Slice index 140; CT image; 512x512 px
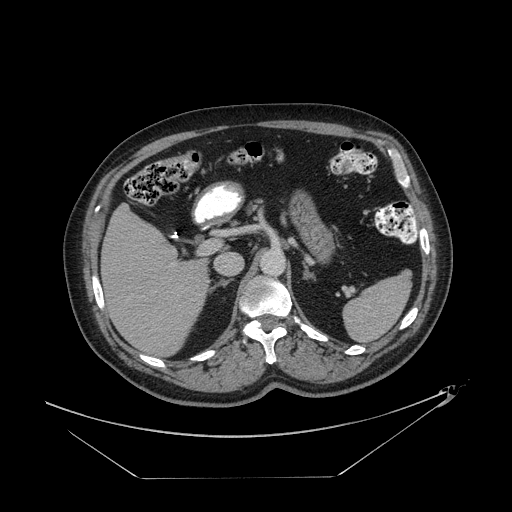 colon_tumor:
  - 167, 173, 178, 182
  - 161, 156, 187, 165